Abdomen; CT
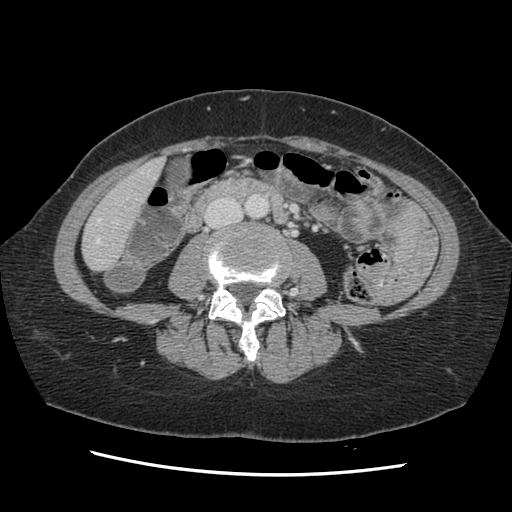

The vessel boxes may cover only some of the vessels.
hepatic vessel: bbox(141, 170, 149, 174); bbox(96, 237, 99, 242); bbox(153, 177, 154, 178); bbox(97, 218, 100, 221)